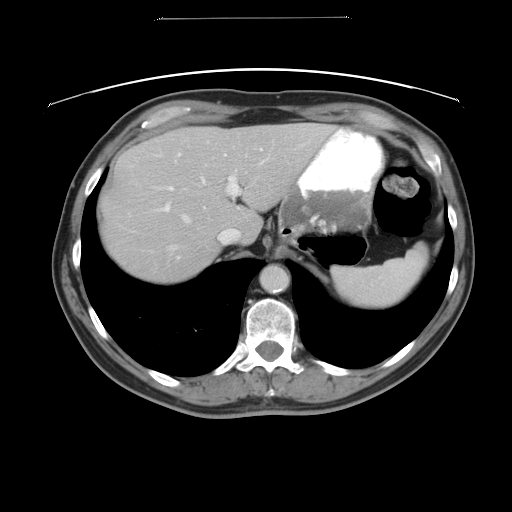

CT; 512x512 px
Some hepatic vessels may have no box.
11 hepatic vessel regions appear at x1=178, y1=153, x2=180, y2=155; x1=155, y1=204, x2=170, y2=211; x1=204, y1=207, x2=205, y2=208; x1=155, y1=186, x2=173, y2=189; x1=175, y1=158, x2=176, y2=161; x1=177, y1=256, x2=179, y2=258; x1=218, y1=228, x2=239, y2=242; x1=169, y1=245, x2=176, y2=250; x1=256, y1=148, x2=261, y2=150; x1=226, y1=169, x2=240, y2=196; x1=183, y1=215, x2=189, y2=221.